CT scan slice; Slice 200/343; Abdomen
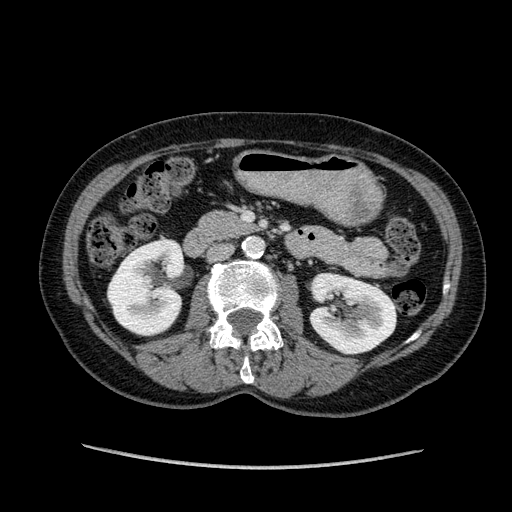

Kidney — {"x1": 311, "y1": 274, "x2": 395, "y2": 353}, {"x1": 108, "y1": 240, "x2": 182, "y2": 334}.